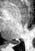

MR image. Hippocampus.

The posterior hippocampus lies within <bbox>13, 41, 19, 44</bbox>.